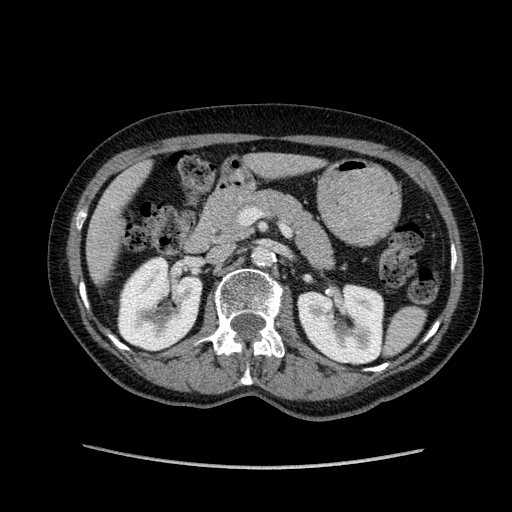
CT slice
2 kidney regions are bounded by x1=119, y1=258, x2=201, y2=349; x1=298, y1=286, x2=382, y2=362. 2 liver regions appear at x1=245, y1=151, x2=314, y2=176; x1=84, y1=166, x2=147, y2=277.